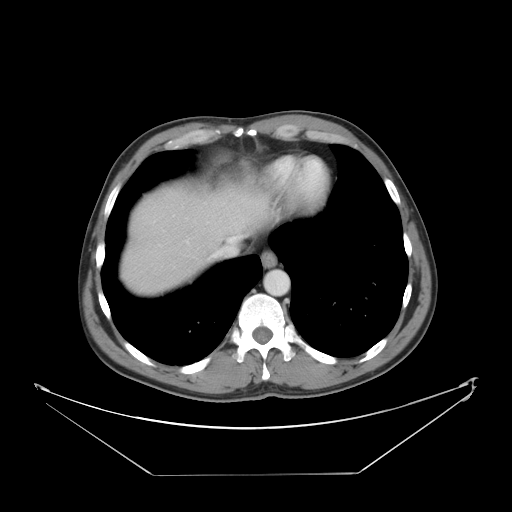
CT. Liver.
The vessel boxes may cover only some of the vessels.
2 hepatic vessel regions are located at (186,240,187,242), (237,227,240,231).